FLAIR MR image.
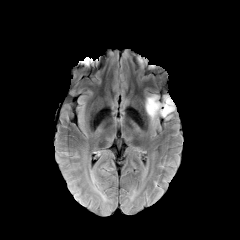
T1-weighted MRI.
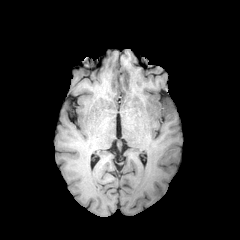
Post-contrast T1-weighted magnetic resonance.
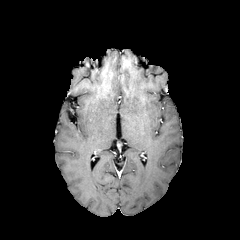
T2-weighted magnetic resonance.
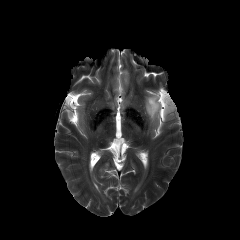
<segmentation>
  <edema>(left=145, top=93, right=175, bottom=126)</edema>
</segmentation>